Brain
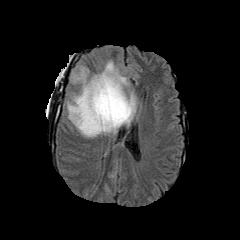
FLAIR MRI.
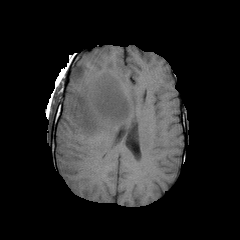
T1-weighted magnetic resonance.
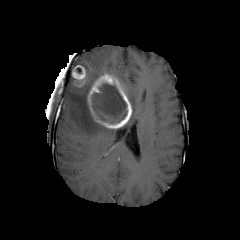
Same slice, post-contrast T1-weighted magnetic resonance.
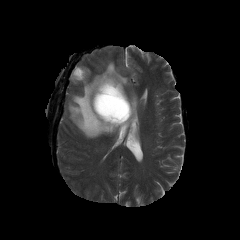
T2-weighted magnetic resonance of the same slice.
non-enhancing tumor core: box=[91, 84, 127, 123] | edema: box=[67, 60, 129, 138]; box=[126, 89, 138, 127] | enhancing tumor: box=[71, 65, 86, 86]; box=[87, 73, 132, 128]